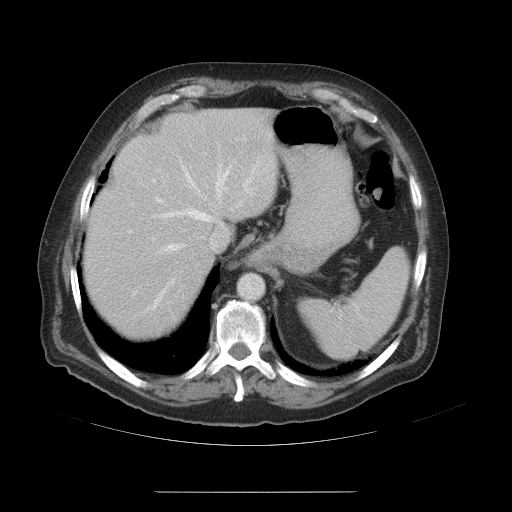 512x512; CT scan slice

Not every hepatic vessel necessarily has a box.
Annotated regions:
• hepatic vessel (most prominent 15 of 22): 213, 223, 229, 250; 165, 244, 184, 251; 251, 167, 254, 172; 259, 168, 265, 173; 215, 164, 231, 199; 204, 196, 205, 199; 151, 211, 183, 217; 243, 179, 251, 193; 257, 161, 259, 162; 147, 290, 165, 309; 233, 160, 235, 162; 167, 279, 173, 285; 155, 198, 162, 201; 185, 210, 210, 221; 182, 166, 198, 191